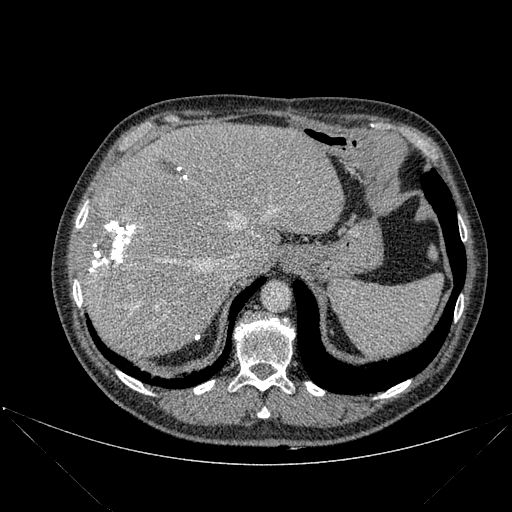
CT image
focal liver lesion: rect(156, 160, 176, 174) | liver: rect(78, 123, 344, 356) | bone: rect(230, 318, 294, 393); rect(73, 280, 82, 306); rect(76, 204, 87, 228); rect(454, 300, 463, 321); rect(380, 380, 410, 397); rect(194, 380, 214, 394); rect(460, 220, 466, 241); rect(305, 382, 324, 395); rect(116, 371, 150, 394); rect(258, 407, 269, 417) | lung: rect(151, 277, 265, 388); rect(293, 169, 465, 393); rect(87, 322, 146, 381)